FLAIR MRI.
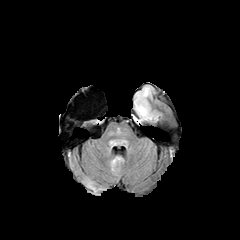
T1-weighted magnetic resonance.
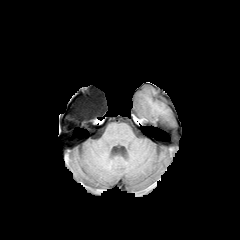
Post-contrast T1-weighted magnetic resonance.
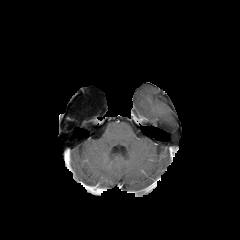
T2-weighted MR.
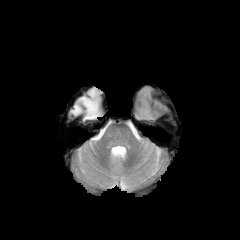
Brain.
The edema appears at 138:106:149:119.